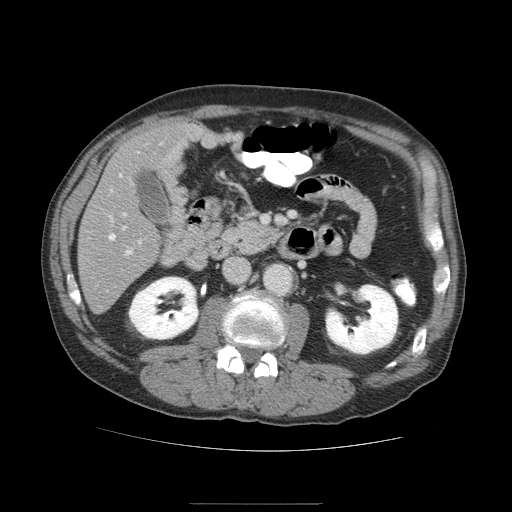 CT slice; 512x512 px
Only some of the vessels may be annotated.
{
  "hepatic_vessel": [
    "(left=110, top=234, right=114, bottom=240)",
    "(left=123, top=213, right=125, bottom=215)",
    "(left=122, top=226, right=125, bottom=229)",
    "(left=119, top=174, right=121, bottom=176)",
    "(left=126, top=247, right=132, bottom=254)",
    "(left=138, top=240, right=140, bottom=243)"
  ]
}